CT image
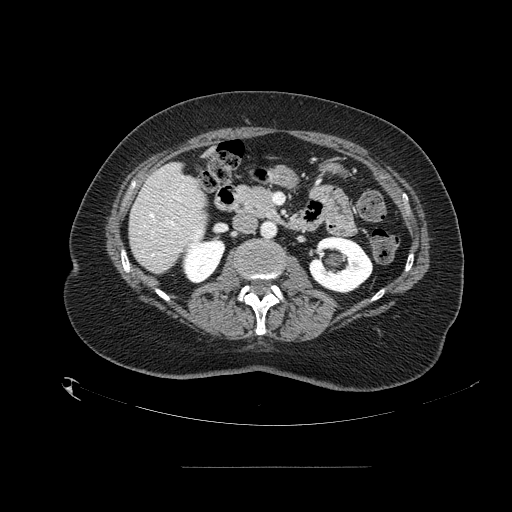
The pancreas is at [234,184,275,219].